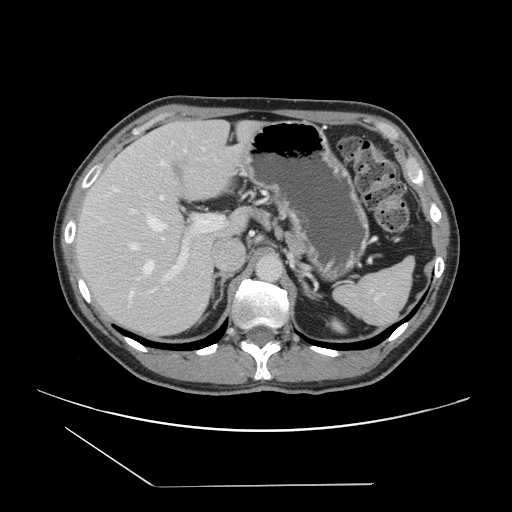
CT slice.

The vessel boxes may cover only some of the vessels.
- hepatic vessel (largest 15 of 16): (185, 237, 188, 242), (172, 141, 173, 144), (150, 290, 153, 291), (159, 161, 165, 164), (183, 260, 184, 264), (130, 300, 131, 304), (184, 244, 184, 247), (140, 192, 142, 197), (133, 292, 134, 294), (147, 218, 147, 221), (201, 158, 204, 159), (184, 149, 185, 151), (193, 228, 198, 233), (185, 257, 186, 259), (161, 222, 165, 223)